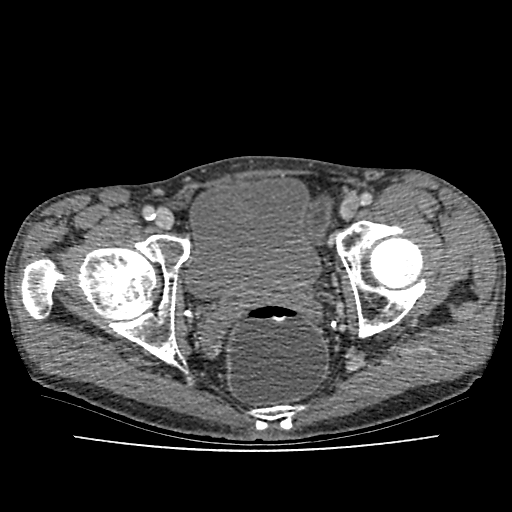
CT scan slice
The urinary bladder is bounded by [x1=185, y1=172, x2=321, y2=302].